Computed tomography, Field of view 408x408 mm, Image size 512x512, Slice 32 of 38
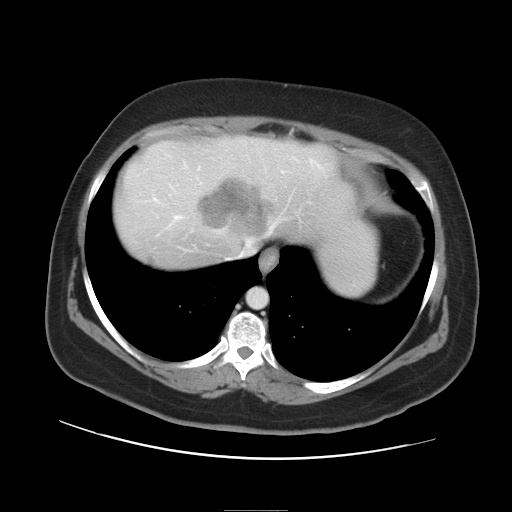 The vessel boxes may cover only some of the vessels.
Hepatic vessel — x1=174, y1=215, x2=181, y2=219; x1=269, y1=218, x2=280, y2=231; x1=282, y1=171, x2=283, y2=172; x1=238, y1=238, x2=253, y2=256.
Liver tumor — x1=201, y1=181, x2=268, y2=235.